MRI slice

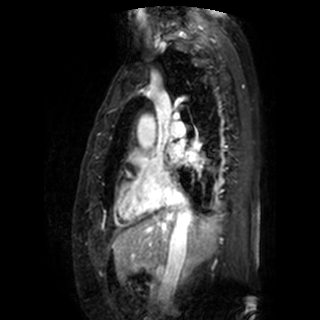 Left atrium — (169,145,180,160), (188,151,198,162).